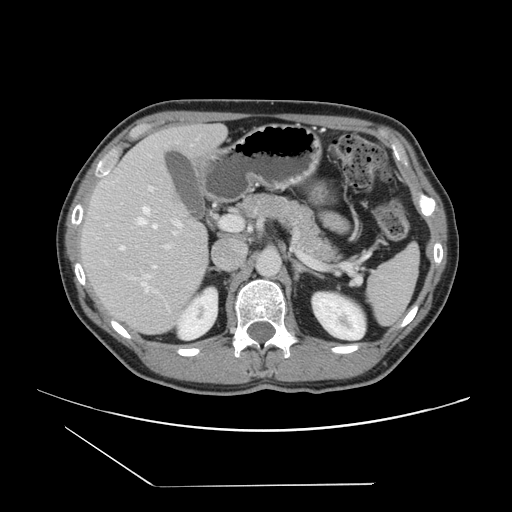

CT scan slice; Abdomen
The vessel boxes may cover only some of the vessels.
5 hepatic vessel regions are located at (141, 276, 148, 282), (167, 309, 169, 310), (177, 228, 180, 231), (105, 261, 107, 264), (196, 138, 197, 140).